Slice index 35
FLAIR magnetic resonance.
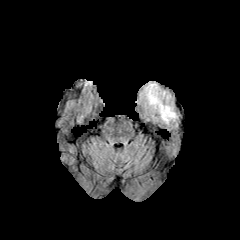
T1-weighted magnetic resonance.
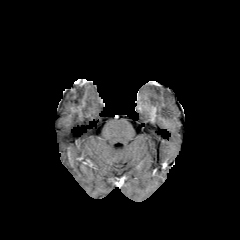
Post-contrast T1-weighted MR image.
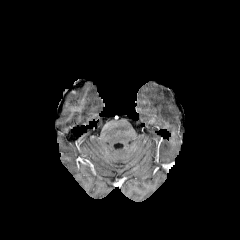
T2-weighted MR.
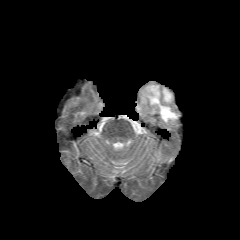
Edema: bounding box (x1=135, y1=82, x2=179, y2=126).